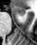
Medial temporal lobe, MRI, 37x45

Annotated regions:
• anterior hippocampus: [x1=14, y1=6, x2=25, y2=15]